Computed tomography, 512x512 px
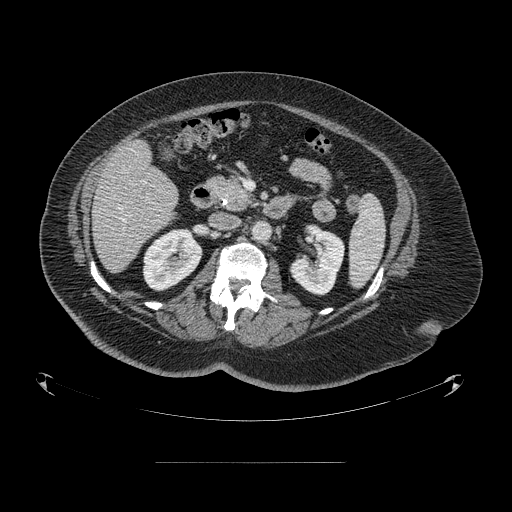 {"pancreas": ["(left=207, top=177, right=251, bottom=210)"]}